Field of view 350 mm wide, 2.00 mm slice spacing; 512x512 px; CT scan slice

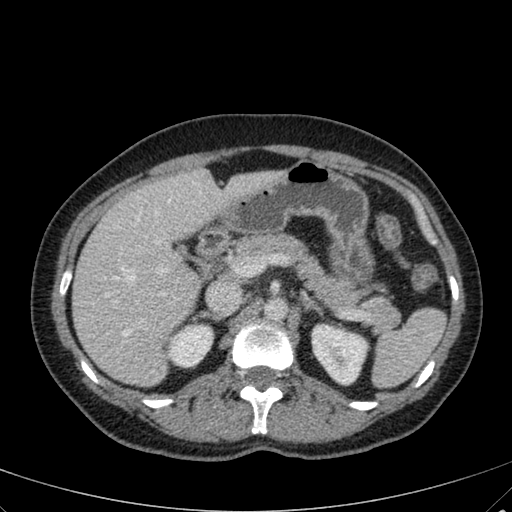
Liver — <bbox>72, 167, 287, 385</bbox>, <bbox>206, 273, 241, 312</bbox>.
Kidney — <bbox>313, 325, 366, 383</bbox>, <bbox>169, 326, 211, 366</bbox>.